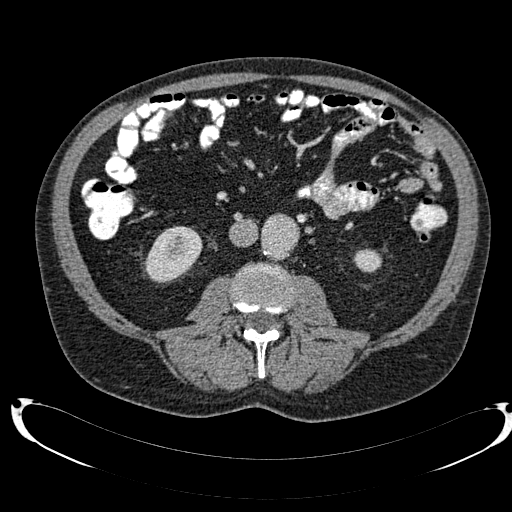

Computed tomography | Abdomen | 512x512 px

<segmentation>
  <kidney>box=[354, 249, 381, 272]; box=[145, 226, 202, 282]</kidney>
</segmentation>